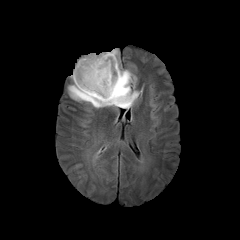
FLAIR MRI.
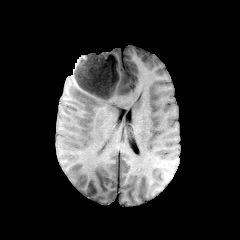
T1-weighted MR of the same slice.
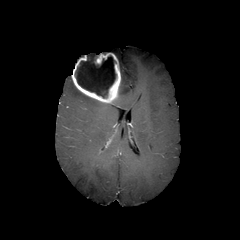
Post-contrast T1-weighted MRI.
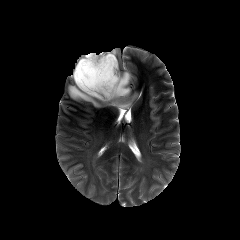
T2-weighted magnetic resonance.
Enhancing tumor — <box>71,53,120,104</box>.
Edema — <box>68,60,140,110</box>, <box>108,48,119,57</box>.
Non-enhancing tumor core — <box>75,54,116,98</box>.